Field of view 385x385 mm | CT scan slice 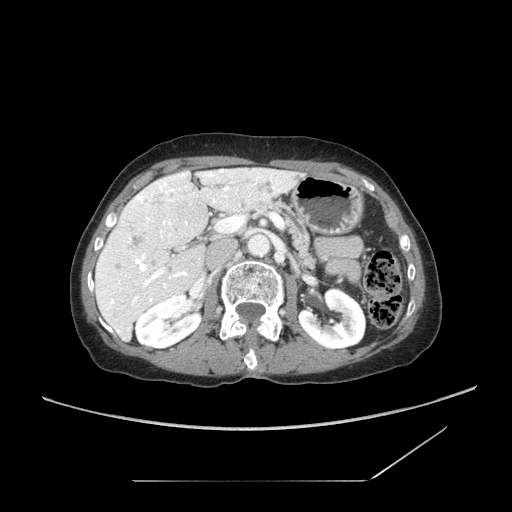 <segmentation>
  <pancreas>x1=266 y1=202 x2=314 y2=269</pancreas>
</segmentation>